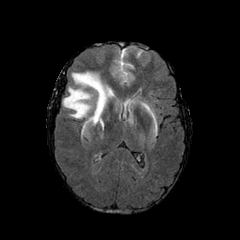
FLAIR MR.
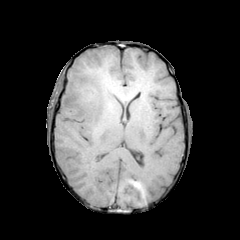
T1-weighted MR image of the same slice.
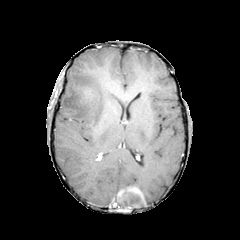
Post-contrast T1-weighted magnetic resonance.
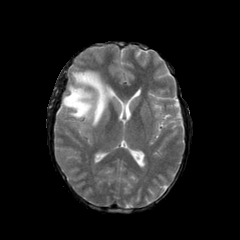
T2-weighted MR image.
240x240 px, Head
Edema at [62, 71, 114, 126].